CT image.
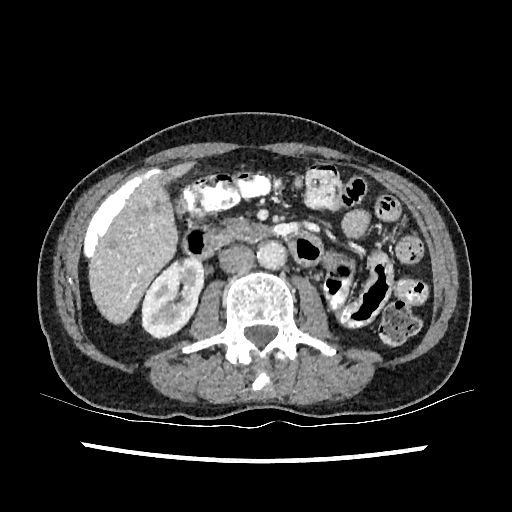

Kidney = 142 259 203 337.
Hepatic lesion = 109 241 116 249, 153 200 167 213.
Liver = 90 162 196 322.